Slice 99 of 121. Computed tomography.

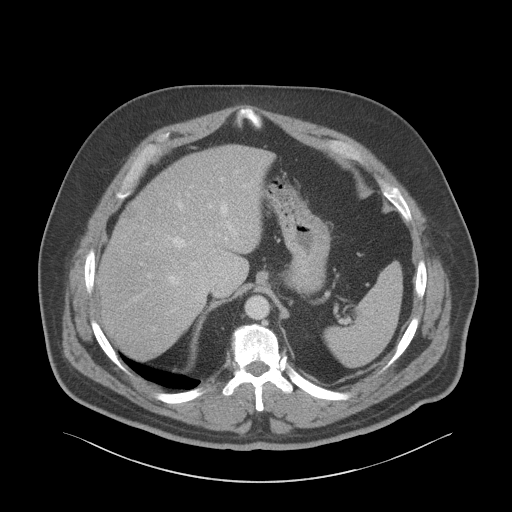 <segmentation>
  <liver>box=[98, 146, 270, 358]</liver>
  <hepatic_lesion>box=[123, 205, 137, 222]</hepatic_lesion>
</segmentation>